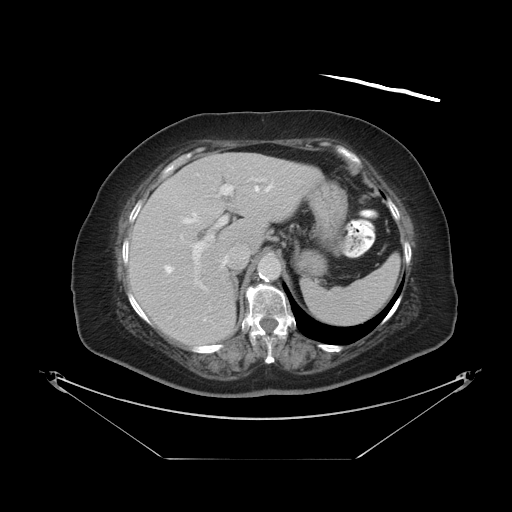 Image size 512x512. Liver. CT slice.

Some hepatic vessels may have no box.
Hepatic vessel: bounding box rect(204, 318, 205, 319); rect(256, 178, 264, 180); rect(222, 258, 225, 265); rect(230, 225, 252, 229); rect(230, 232, 232, 234); rect(180, 234, 182, 238); rect(217, 184, 232, 195); rect(265, 185, 271, 191); rect(215, 216, 227, 227); rect(191, 233, 213, 289); rect(230, 245, 249, 255); rect(183, 213, 196, 222); rect(164, 265, 174, 274); rect(255, 185, 259, 191).